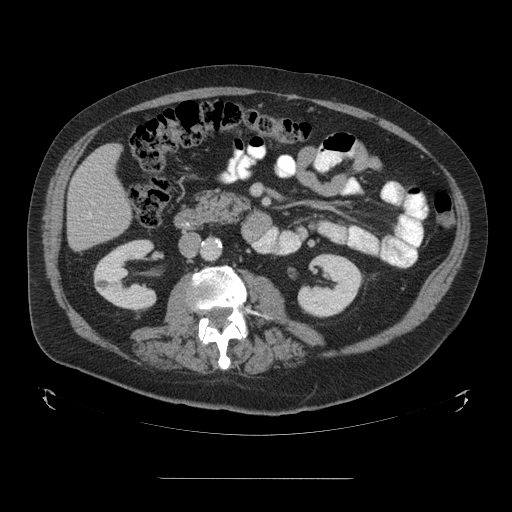
CT | Image size 512x512 | Abdomen
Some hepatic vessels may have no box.
The hepatic vessel is at bbox(83, 213, 92, 219).